Field of view 700x700 mm | CT 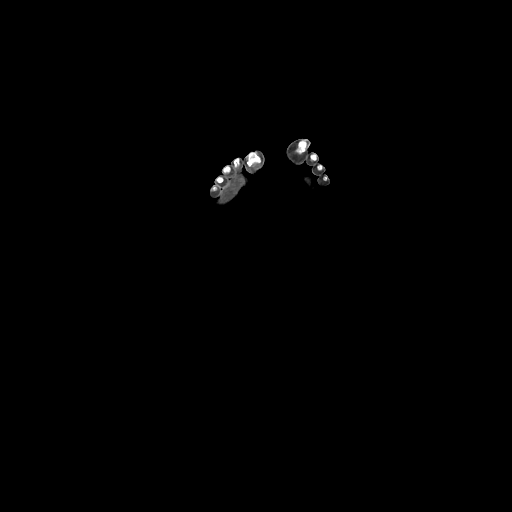

Segmented structures:
- bone: [297,142,305,152], [248,152,260,165]